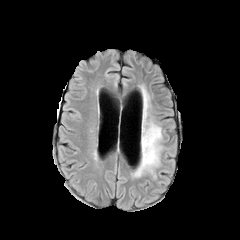
FLAIR MRI.
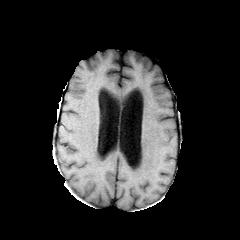
T1-weighted MR image of the same slice.
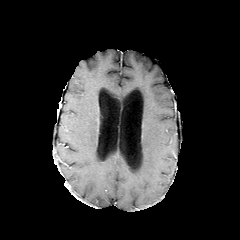
Post-contrast T1-weighted MR image of the same slice.
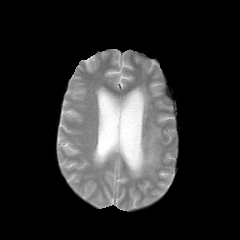
Same slice, T2-weighted MR image.
240x240
edema: (134,87,163,176)